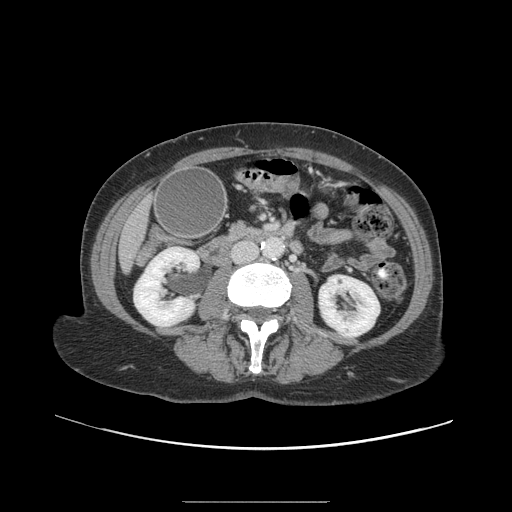

CT image
The pancreas is at left=228, top=223, right=258, bottom=241.